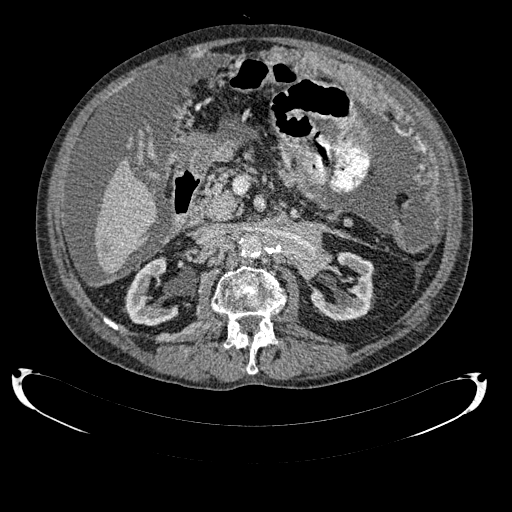
CT image.
liver: (95,157,156,274) | kidney: (308,252,373,319), (126,259,177,325)